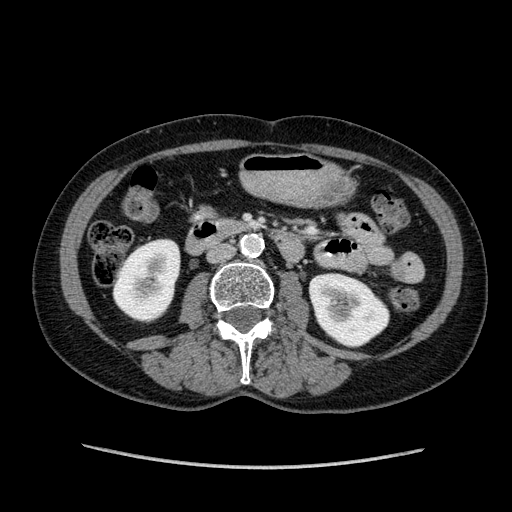
512x512, CT scan slice, Abdomen

2 kidney regions are located at region(310, 274, 387, 345); region(114, 240, 179, 319).